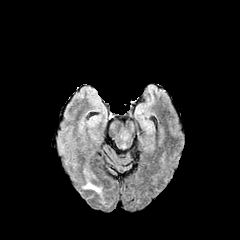
FLAIR magnetic resonance.
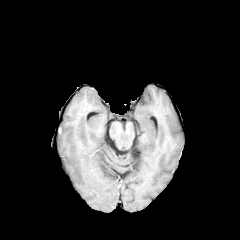
Same slice, T1-weighted MRI.
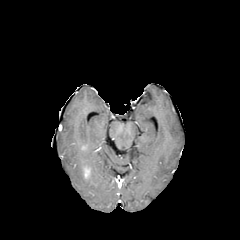
Same slice, post-contrast T1-weighted MRI.
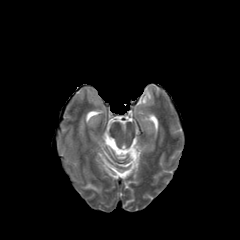
Same slice, T2-weighted magnetic resonance.
<segmentation>
  <edema>(x1=82, y1=177, x2=102, y2=196)</edema>
</segmentation>